Slice index 13, MR image, 36x48 px, Medial temporal lobe

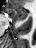 Anterior hippocampus: <bbox>8, 8, 27, 20</bbox>.